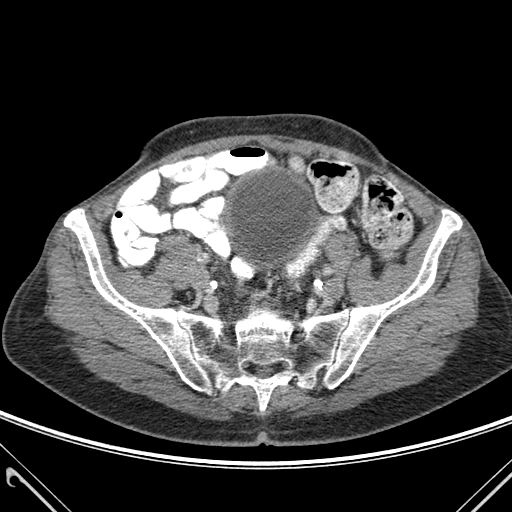

Computed tomography
{
  "bone": [
    "64,209,461,410"
  ]
}